Brain, Slice 116/155
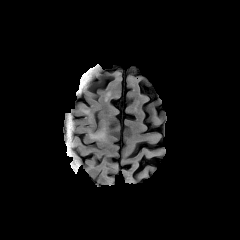
FLAIR MR image.
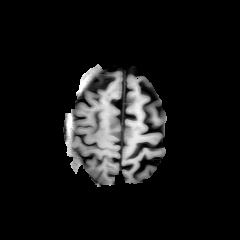
Same slice, T1-weighted MR image.
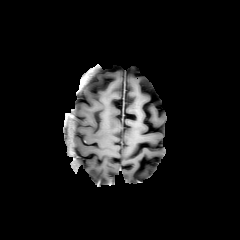
Post-contrast T1-weighted MRI.
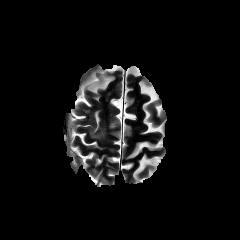
T2-weighted MRI.
edema:
  - rect(91, 128, 103, 139)